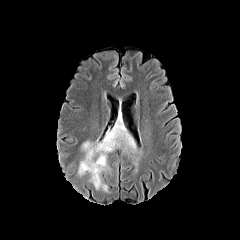
FLAIR MR.
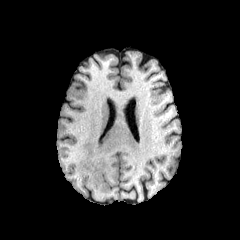
Same slice, T1-weighted MRI.
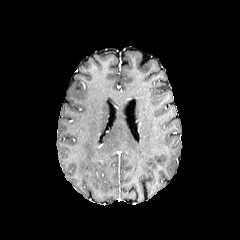
Post-contrast T1-weighted magnetic resonance.
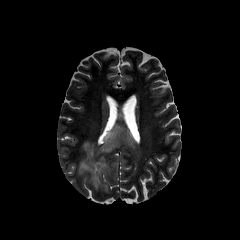
Same slice, T2-weighted MR.
Head
Annotated regions:
• edema: bbox(78, 115, 135, 190)